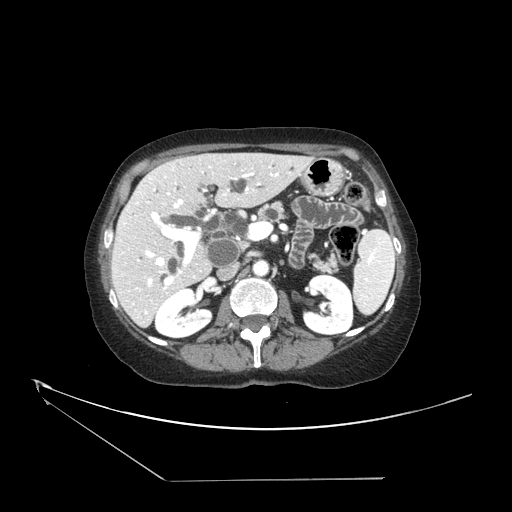 CT
2 pancreas regions are located at [x1=311, y1=254, x2=337, y2=273], [x1=259, y1=203, x2=287, y2=221].